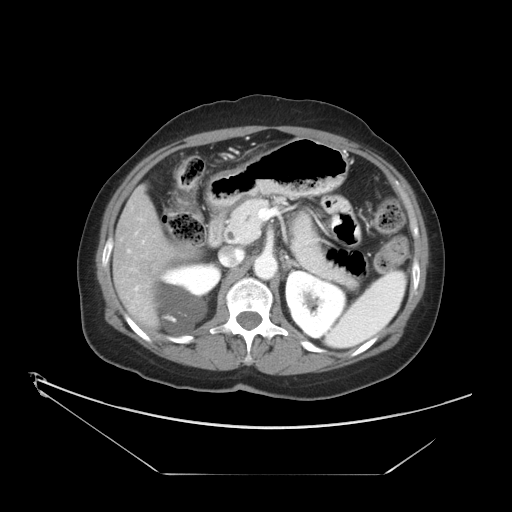
CT image
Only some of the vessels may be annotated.
2 hepatic vessel regions are located at left=167, top=275, right=170, bottom=279; left=128, top=250, right=130, bottom=252.